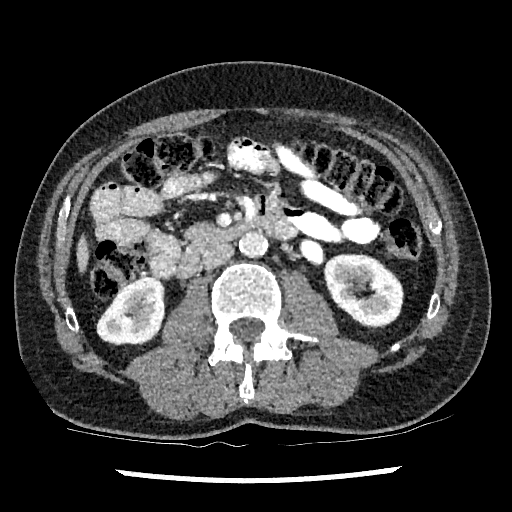

Computed tomography; Liver; 512x512 px
2 kidney regions appear at left=325, top=255, right=402, bottom=325; left=98, top=278, right=163, bottom=343. The liver lies within left=76, top=234, right=87, bottom=272.